CT slice; Pelvis

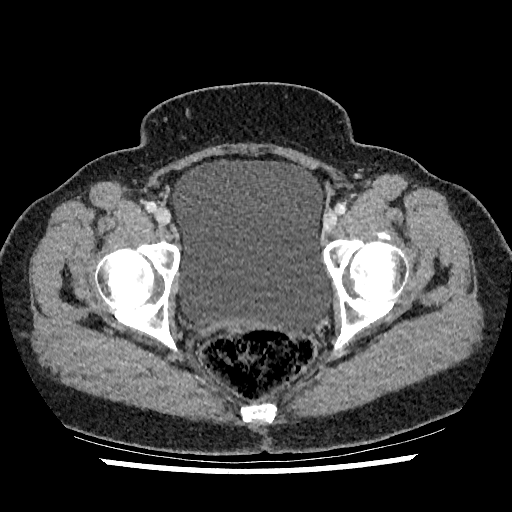
<segmentation>
  <urinary_bladder>box=[172, 159, 333, 332]</urinary_bladder>
</segmentation>